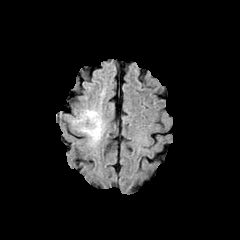
FLAIR MR image.
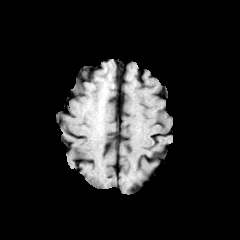
T1-weighted MR of the same slice.
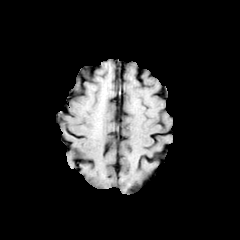
Post-contrast T1-weighted magnetic resonance.
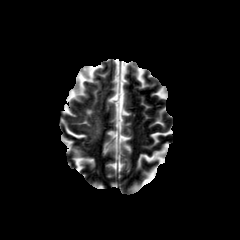
T2-weighted MRI.
<segmentation>
  <edema>left=83, top=109, right=101, bottom=140</edema>
</segmentation>